FLAIR MR image.
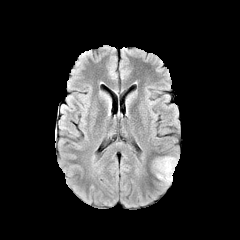
T1-weighted MR.
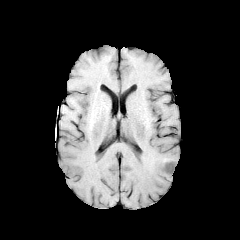
Post-contrast T1-weighted magnetic resonance.
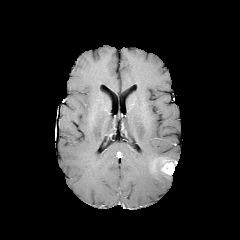
T2-weighted MR.
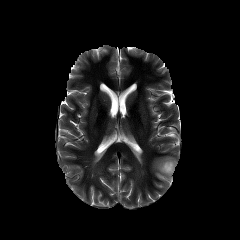
Head. 240x240.
Enhancing tumor at bbox=[161, 160, 177, 175].
Edema at bbox=[153, 156, 178, 185].